Slice index 87. Brain.
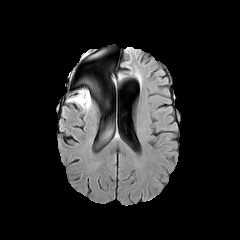
FLAIR MR image.
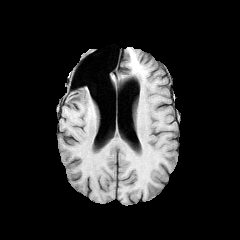
T1-weighted MRI.
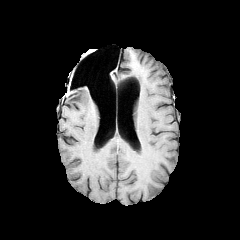
Post-contrast T1-weighted magnetic resonance.
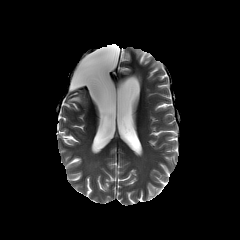
T2-weighted MR image.
The edema is at 67:89:92:112.